FLAIR magnetic resonance.
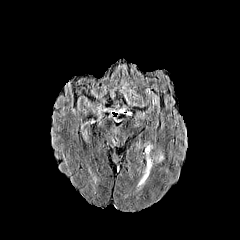
T1-weighted magnetic resonance.
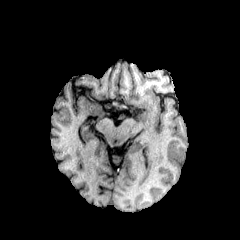
Post-contrast T1-weighted MRI.
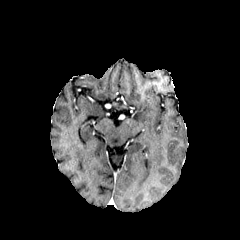
T2-weighted MRI.
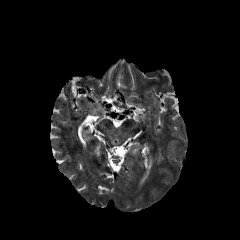
Image size 240x240
2 edema regions appear at bbox=[153, 153, 163, 163]; bbox=[136, 158, 153, 190].